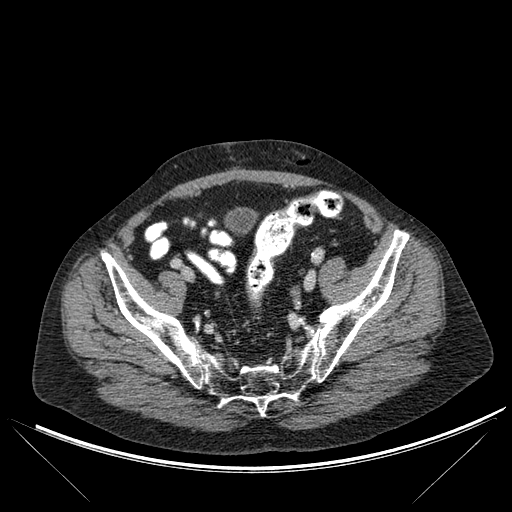
Computed tomography. 512x512 px.

bone:
  - (101,230,408,415)